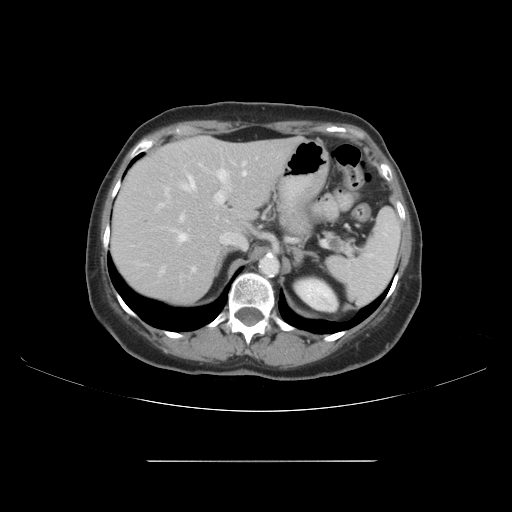 Abdomen. CT slice.
Pancreatic tumor — rect(328, 239, 339, 249).
Pancreas — rect(331, 237, 343, 249).